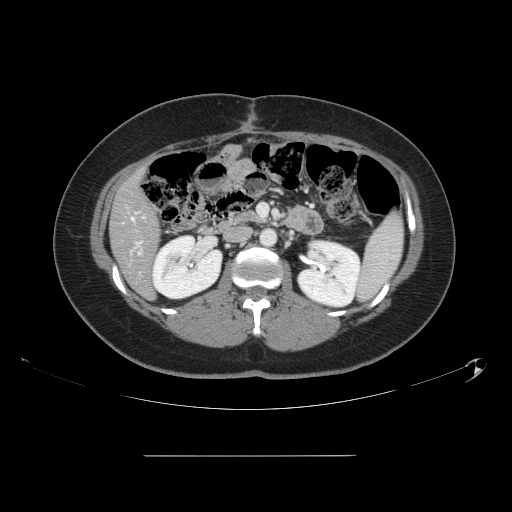
512x512 | CT scan slice

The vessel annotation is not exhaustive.
3 hepatic vessel regions are bounded by {"x1": 136, "y1": 242, "x2": 139, "y2": 244}, {"x1": 138, "y1": 252, "x2": 140, "y2": 254}, {"x1": 131, "y1": 217, "x2": 133, "y2": 219}.